240x240
FLAIR MR image.
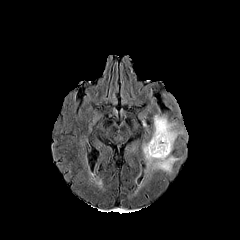
T1-weighted magnetic resonance.
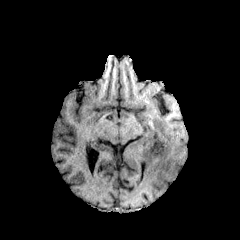
Post-contrast T1-weighted magnetic resonance.
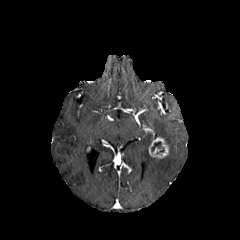
T2-weighted MR image.
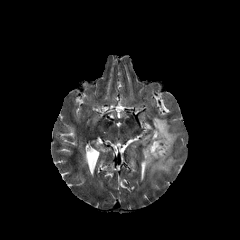
The enhancing tumor is bounded by (148,137,169,159). The non-enhancing tumor core is at (150,141,161,150). The edema is at (141,114,179,173).